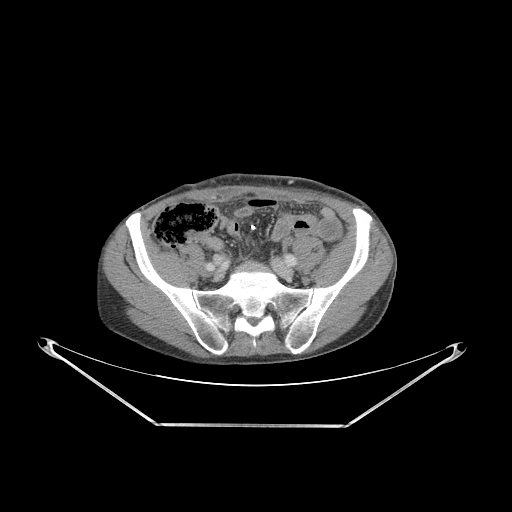

CT
Bone at box(126, 209, 371, 354).